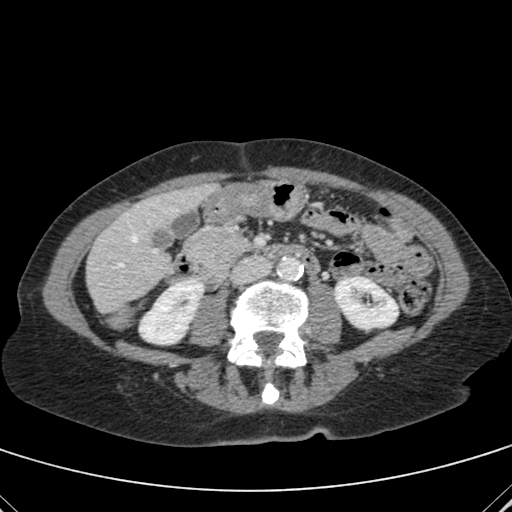
CT slice.
Annotated regions:
• kidney: [139,280,202,343], [335,277,397,328]
• liver: [87,184,211,311]
• liver lesion: [147,226,173,249]